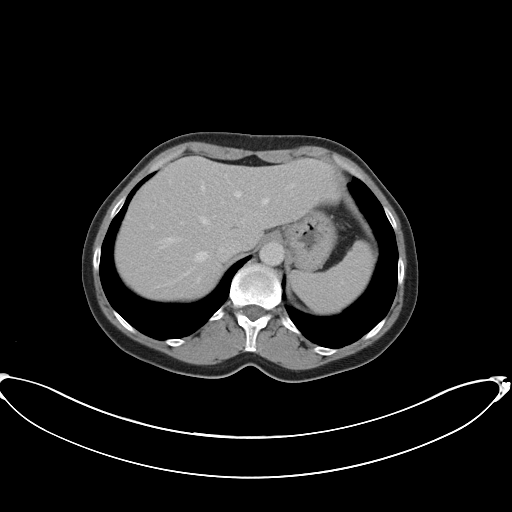
CT.

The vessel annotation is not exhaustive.
hepatic_vessel:
  - x1=201 y1=184 x2=204 y2=191
  - x1=261 y1=197 x2=269 y2=205
  - x1=201 y1=217 x2=207 y2=223
  - x1=228 y1=181 x2=230 y2=183
  - x1=287 y1=183 x2=294 y2=188
  - x1=233 y1=190 x2=241 y2=197
  - x1=197 y1=253 x2=205 y2=259
  - x1=168 y1=239 x2=172 y2=241